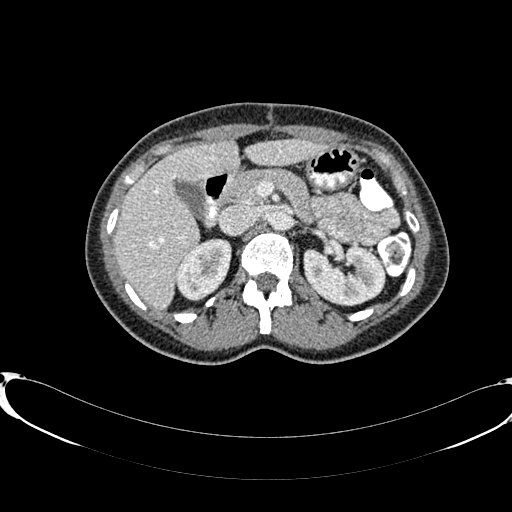

CT; Liver
Kidney at (x1=178, y1=241, x2=229, y2=298), (x1=305, y1=246, x2=383, y2=304).
Liver at (x1=246, y1=140, x2=327, y2=165), (x1=114, y1=142, x2=237, y2=308).